Hippocampus, Image size 34x47, Slice 30 of 39, Image width 34 mm, MR image

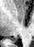
The posterior hippocampus is at 12 38 17 41.